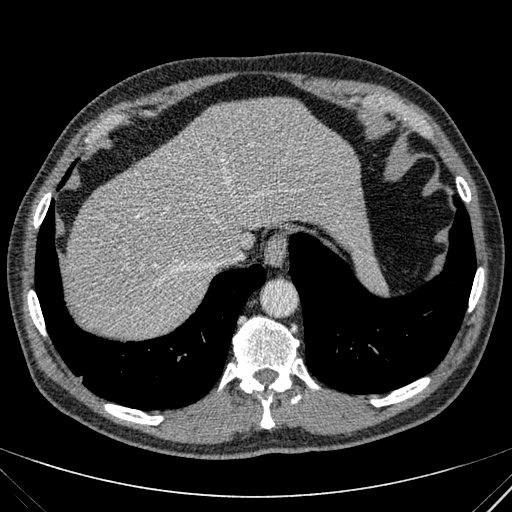
512x512 px, Abdomen, Computed tomography

Liver — box=[63, 99, 372, 337].